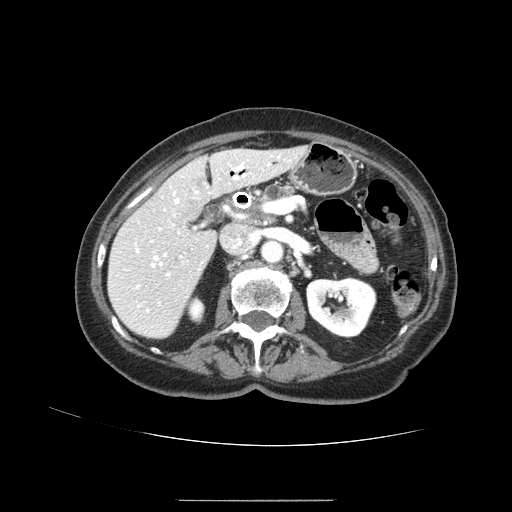 CT image

Pancreas at bbox=[265, 185, 293, 200].